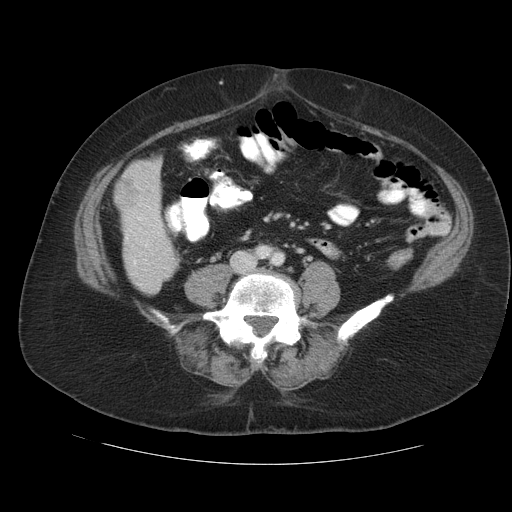
CT image; Image size 512x512; Liver

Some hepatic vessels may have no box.
Liver tumor at x1=115, y1=162, x2=152, y2=206.